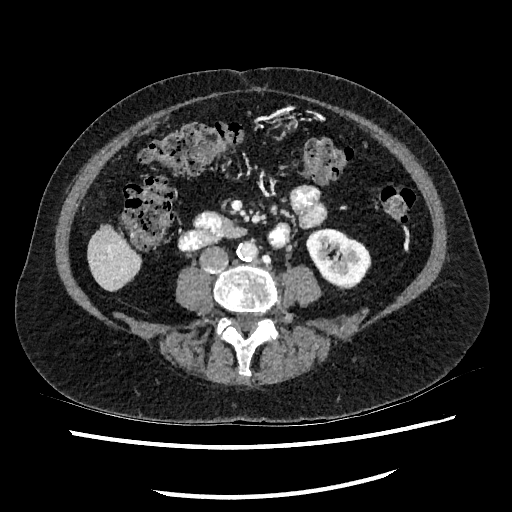
CT. 512x512 px.

The kidney is bounded by <box>307,224,369,285</box>. The liver is bounded by <box>87,226,140,290</box>.